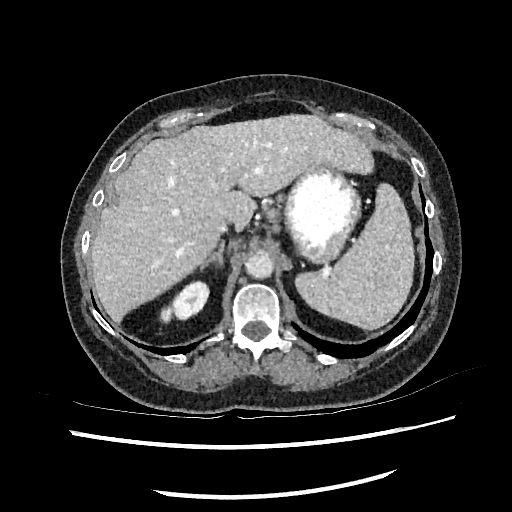
Computed tomography.
Kidney — bbox(174, 282, 207, 318).
Liver — bbox(90, 114, 373, 323).